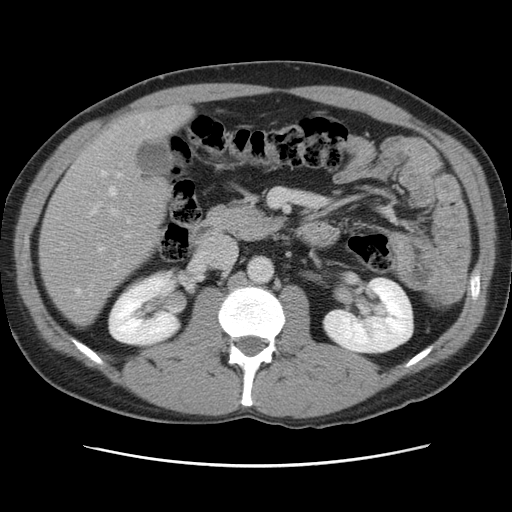

CT image, Liver
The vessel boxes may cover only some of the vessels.
Hepatic vessel at l=111, t=137, r=112, b=138; l=114, t=261, r=119, b=266; l=90, t=294, r=92, b=295; l=90, t=203, r=101, b=215; l=126, t=235, r=129, b=237; l=141, t=121, r=143, b=123; l=99, t=247, r=103, b=251; l=76, t=289, r=81, b=294; l=102, t=171, r=106, b=176; l=109, t=187, r=116, b=196; l=127, t=217, r=130, b=223; l=111, t=209, r=118, b=215.